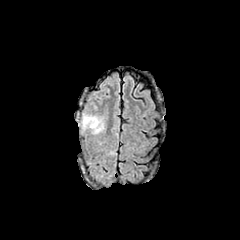
FLAIR MR image.
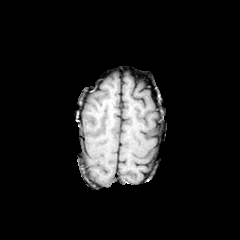
T1-weighted magnetic resonance.
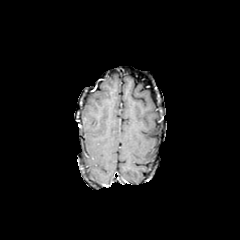
Post-contrast T1-weighted MR.
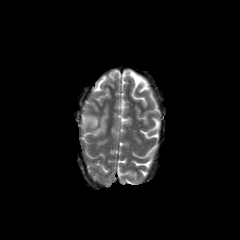
T2-weighted MR.
Brain
The edema is located at 82,115,98,127.